Image size 240x240
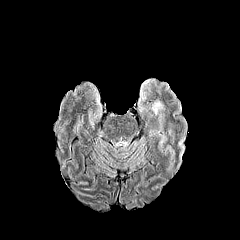
FLAIR magnetic resonance.
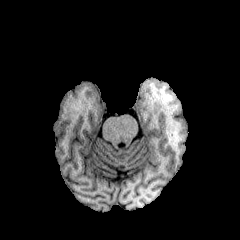
T1-weighted MR of the same slice.
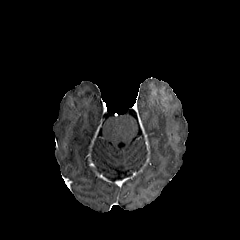
Same slice, post-contrast T1-weighted MRI.
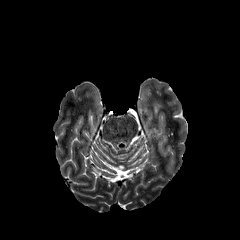
T2-weighted MR image of the same slice.
Edema at (152,101,165,114).